Image width 380 mm; CT; 512x512 px; Slice 567/871
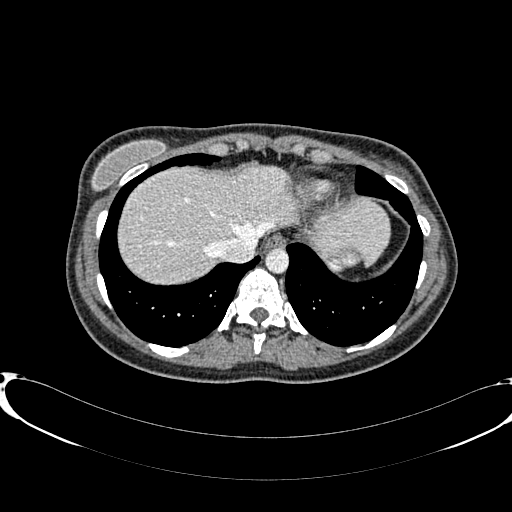
2 liver regions are bounded by 119,167,294,282; 311,200,389,263.